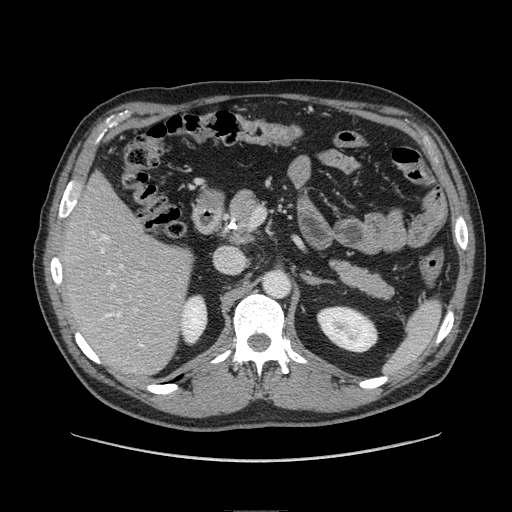
CT image
<segmentation>
  <pancreas>(324,255,397,306), (221,187,264,245)</pancreas>
</segmentation>